CT image

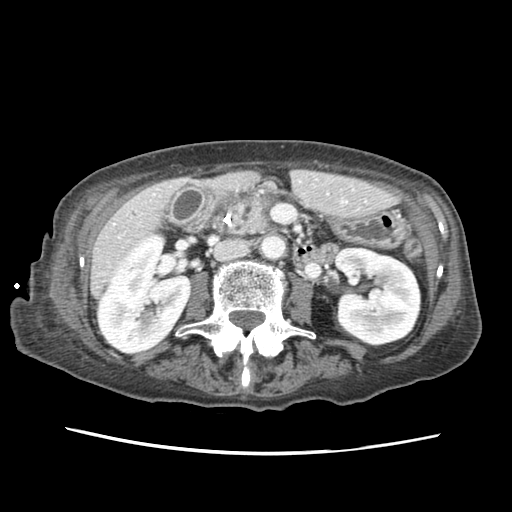

pancreas: l=232, t=197, r=274, b=233